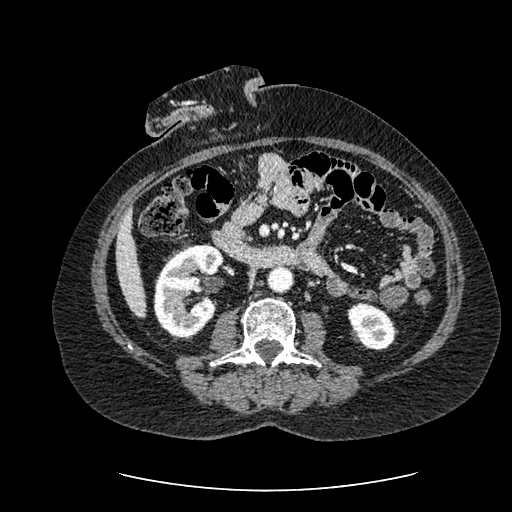
CT slice

2 kidney regions are located at x1=348, y1=303, x2=394, y2=349; x1=154, y1=245, x2=222, y2=337. The liver is at x1=116, y1=207, x2=145, y2=317.